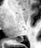 MR | 41x48 px | Medial temporal lobe
The posterior hippocampus is bounded by x1=15 y1=38 x2=23 y2=41.